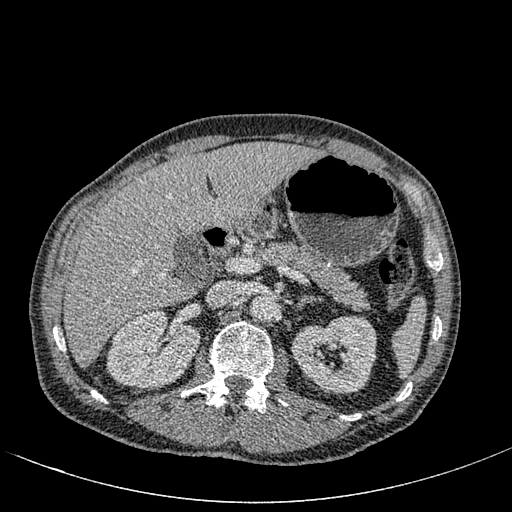

512x512 px. CT scan slice.

{"liver": ["bbox(64, 142, 326, 368)"], "kidney": ["bbox(107, 310, 199, 387)", "bbox(292, 316, 376, 392)"]}